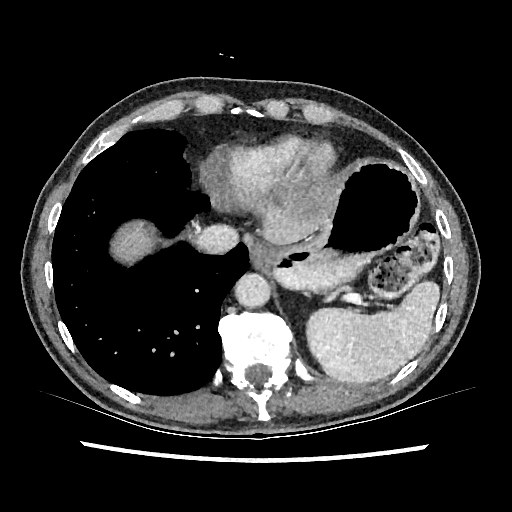
Image size 512x512; Computed tomography
2 liver regions are bounded by bbox=[112, 222, 157, 261]; bbox=[261, 177, 344, 244]. The hepatic lesion is located at bbox=[280, 178, 340, 223].